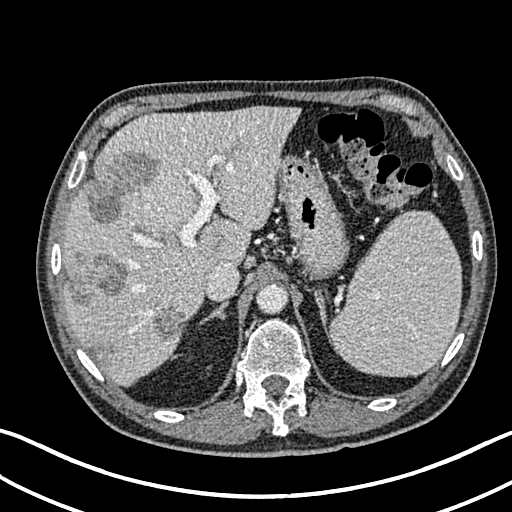
Computed tomography. Liver.

{
  "liver": [
    "64:107:299:382"
  ],
  "focal_liver_lesion": [
    "152:305:185:342",
    "68:250:127:305",
    "90:339:112:358",
    "86:153:159:222"
  ]
}